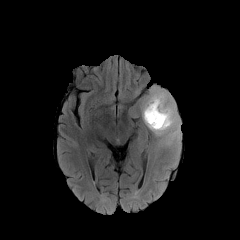
FLAIR MR.
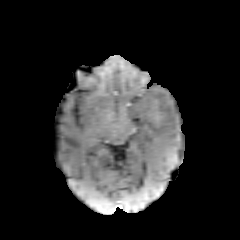
T1-weighted MRI.
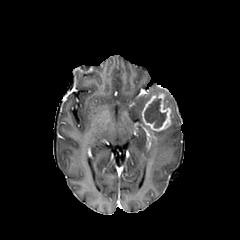
Post-contrast T1-weighted MR image.
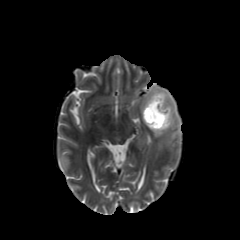
T2-weighted MR image of the same slice.
The non-enhancing tumor core is located at <box>145,99,165,127</box>. The enhancing tumor is at <box>142,92,171,131</box>. The edema appears at <box>139,84,181,157</box>.